Computed tomography; Image width 385 mm; Slice 28 of 76; Abdomen

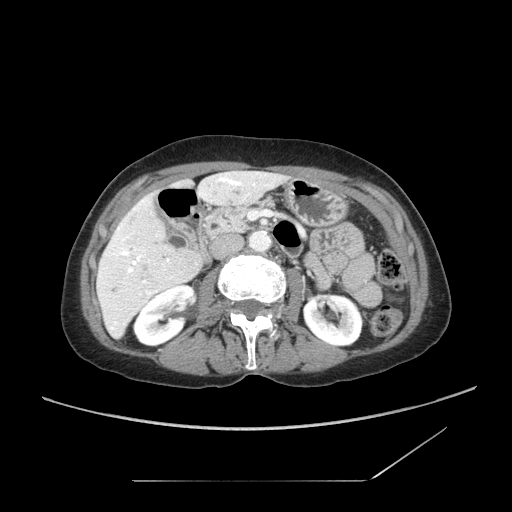 Annotated regions:
* pancreas: 207 199 276 238